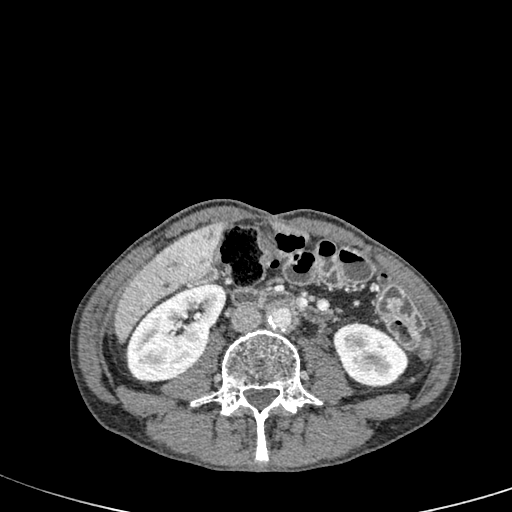 CT image
{
  "liver": [
    "[116, 222, 223, 342]"
  ],
  "kidney": [
    "[127, 285, 225, 380]",
    "[334, 324, 406, 385]"
  ]
}